FLAIR MRI.
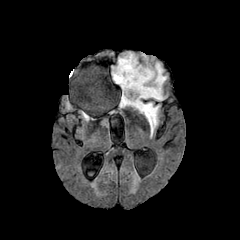
T1-weighted MR image.
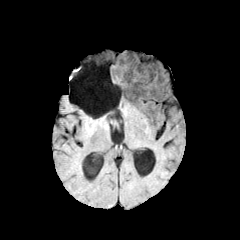
Post-contrast T1-weighted MRI.
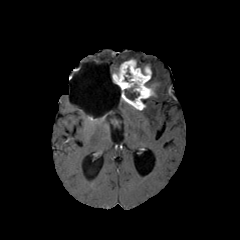
T2-weighted MR.
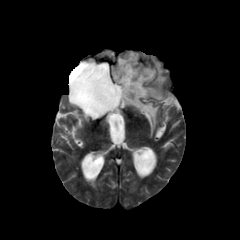
240x240 px | Head
<segmentation>
  <edema>111, 53, 138, 74; 139, 62, 166, 135</edema>
  <enhancing_tumor>112, 59, 153, 109</enhancing_tumor>
  <non-enhancing_tumor_core>139, 64, 155, 89; 124, 88, 139, 100</non-enhancing_tumor_core>
</segmentation>